Prostate
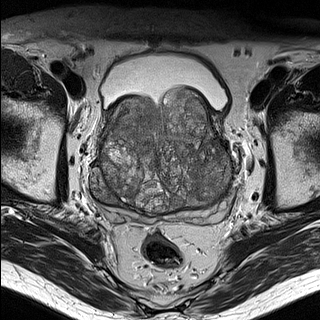
T2-weighted MRI.
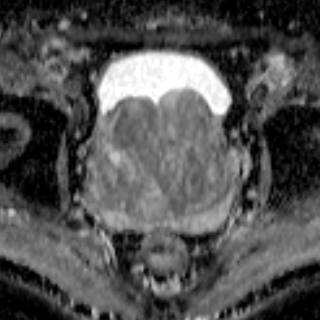
Same slice, ADC MRI.
prostate_transition_zone:
  - (x1=92, y1=89, x2=230, y2=212)